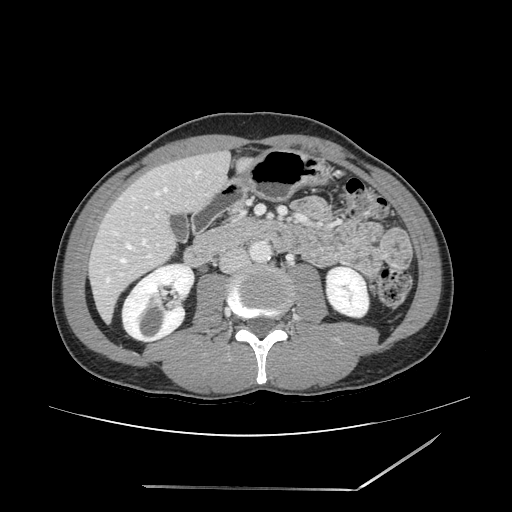
Computed tomography
{
  "pancreas": [
    "bbox(198, 219, 247, 242)"
  ]
}